Slice 4/20, Pelvis, Image size 320x320
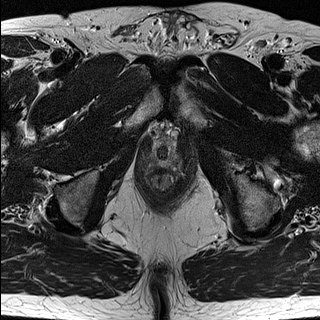
T2-weighted magnetic resonance.
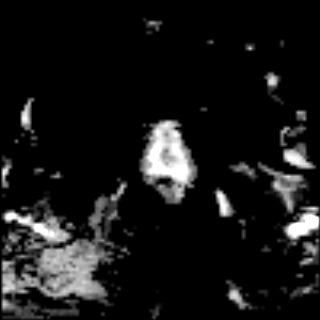
ADC MR image.
Prostate transition zone = 148,140,180,167.